Field of view 496 mm wide, 5.00 mm slice spacing, Computed tomography, Image size 512x512
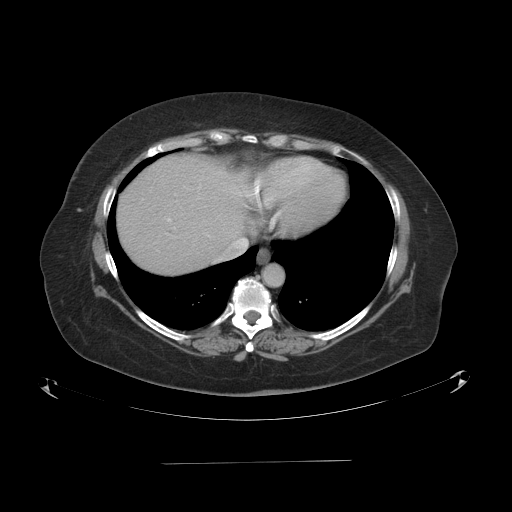 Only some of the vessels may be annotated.
Hepatic vessel — box=[215, 238, 246, 259].